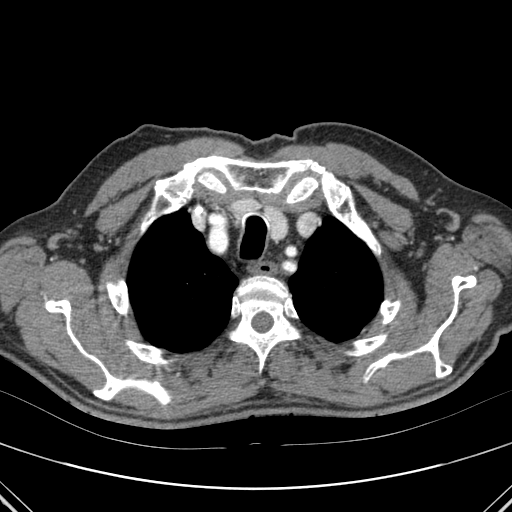

Computed tomography, Thorax, Image size 512x512
Bone — {"x1": 366, "y1": 275, "x2": 476, "y2": 377}, {"x1": 126, "y1": 340, "x2": 167, "y2": 363}, {"x1": 197, "y1": 172, "x2": 226, "y2": 192}, {"x1": 286, "y1": 177, "x2": 318, "y2": 203}, {"x1": 142, "y1": 155, "x2": 379, "y2": 254}, {"x1": 380, "y1": 300, "x2": 400, "y2": 324}, {"x1": 230, "y1": 276, "x2": 299, "y2": 371}, {"x1": 348, "y1": 335, "x2": 386, "y2": 355}, {"x1": 45, "y1": 299, "x2": 170, "y2": 404}, {"x1": 106, "y1": 280, "x2": 128, "y2": 315}.
Lung — {"x1": 288, "y1": 217, "x2": 382, "y2": 342}, {"x1": 127, "y1": 209, "x2": 238, "y2": 352}.